CT scan slice
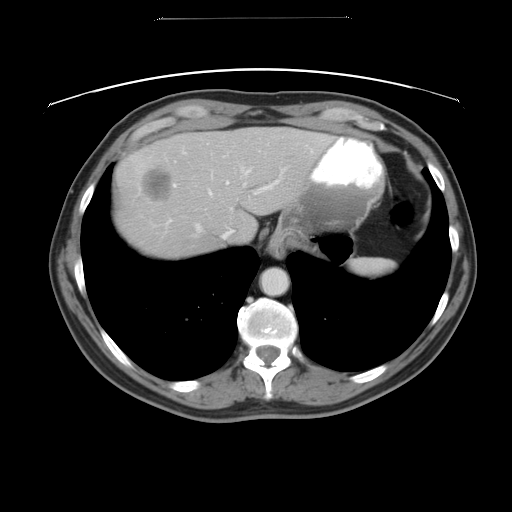 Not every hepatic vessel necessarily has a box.
8 hepatic vessel regions are located at {"x1": 223, "y1": 229, "x2": 233, "y2": 237}, {"x1": 254, "y1": 167, "x2": 286, "y2": 193}, {"x1": 226, "y1": 181, "x2": 228, "y2": 182}, {"x1": 224, "y1": 153, "x2": 228, "y2": 156}, {"x1": 244, "y1": 183, "x2": 245, "y2": 184}, {"x1": 183, "y1": 149, "x2": 186, "y2": 153}, {"x1": 163, "y1": 218, "x2": 171, "y2": 227}, {"x1": 196, "y1": 224, "x2": 201, "y2": 230}. The liver tumor is at {"x1": 140, "y1": 168, "x2": 176, "y2": 203}.